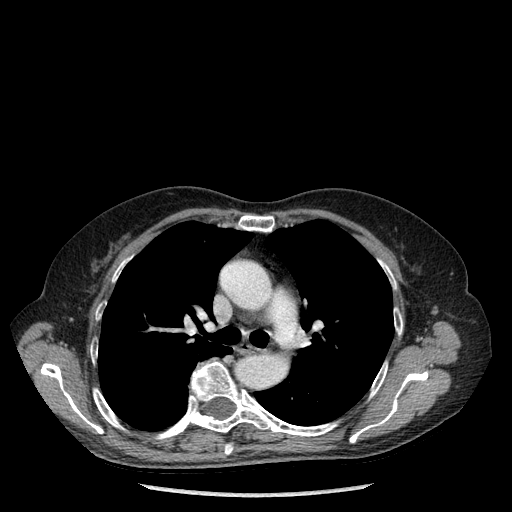
512x512 | Computed tomography | Chest
3 lung regions are located at box(98, 221, 252, 430); box(255, 220, 393, 425); box(250, 331, 268, 347). 12 bone regions are located at box(155, 359, 336, 439); box(236, 214, 274, 231); box(90, 341, 97, 362); box(394, 308, 402, 335); box(112, 259, 127, 281); box(40, 362, 103, 433); box(369, 362, 387, 398); box(224, 443, 232, 454); box(93, 388, 124, 429); box(95, 303, 103, 319); box(378, 259, 396, 288); box(349, 371, 428, 442).